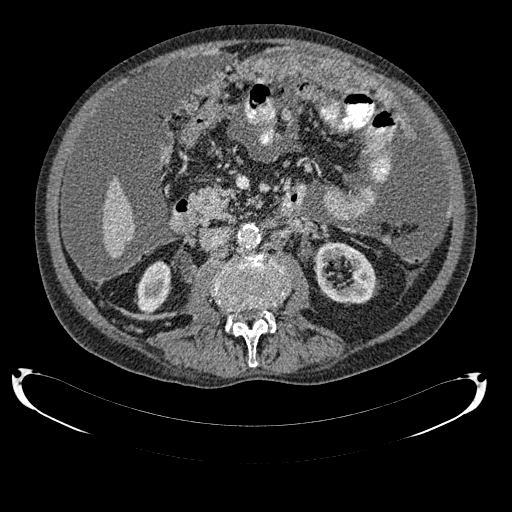 512x512; Computed tomography; Abdomen
The liver appears at 104:175:134:258. 2 kidney regions appear at 138:262:170:312, 315:242:375:302.